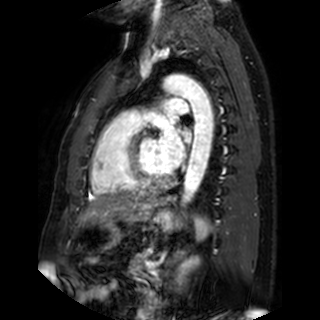

320x320 px | Magnetic resonance | Cardiac
Left atrium — l=168, t=113, r=178, b=122; l=184, t=131, r=192, b=143; l=158, t=123, r=184, b=169.